Field of view 240 mm wide, 1.00 mm slice spacing; Image size 240x240; Brain
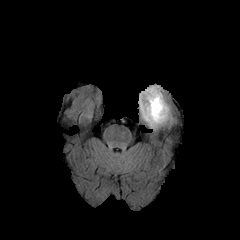
FLAIR MRI.
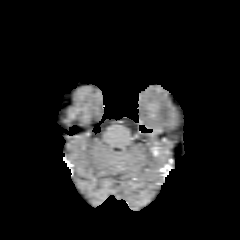
Same slice, T1-weighted MR image.
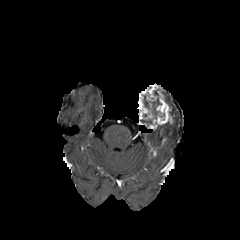
Same slice, post-contrast T1-weighted magnetic resonance.
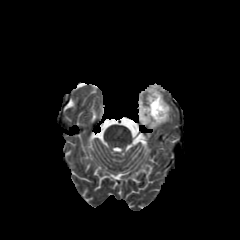
T2-weighted magnetic resonance.
Non-enhancing tumor core: bbox=[142, 89, 164, 122].
Enhancing tumor: bbox=[138, 86, 157, 119]; bbox=[149, 89, 172, 127].